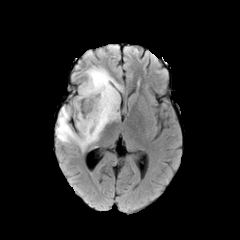
FLAIR MR.
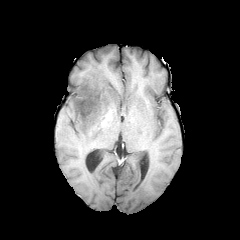
T1-weighted MR image.
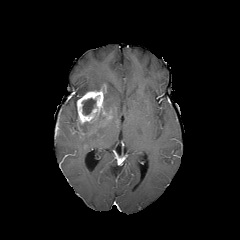
Post-contrast T1-weighted MR.
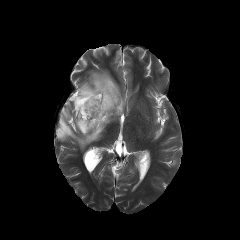
T2-weighted MR of the same slice.
Brain.
non-enhancing tumor core: left=79, top=93, right=110, bottom=135; left=74, top=86, right=94, bottom=119; left=82, top=98, right=95, bottom=115 | edema: left=57, top=66, right=122, bottom=150 | enhancing tumor: left=77, top=84, right=106, bottom=129